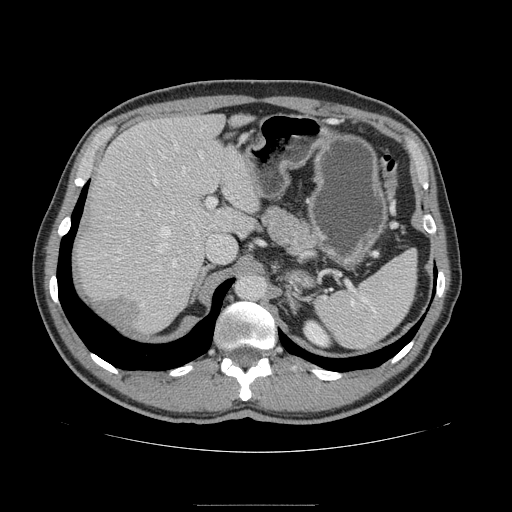
CT
Segmented structures:
• pancreas: region(261, 206, 319, 262)